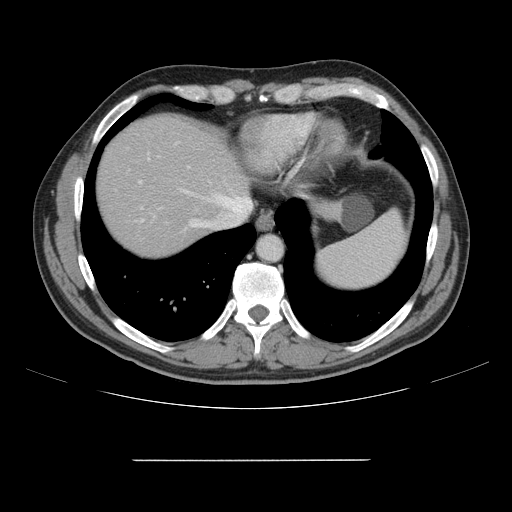
Abdomen; Computed tomography
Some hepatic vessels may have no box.
hepatic vessel: [189,224,196,226], [189,219,196,222], [138,181,140,182], [147,154,149,159], [137,219,143,222], [176,141,178,143]